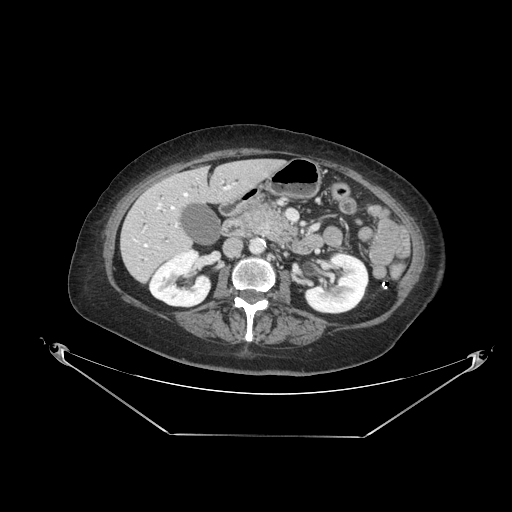
CT scan slice
pancreas: <box>246,204,283,242</box>